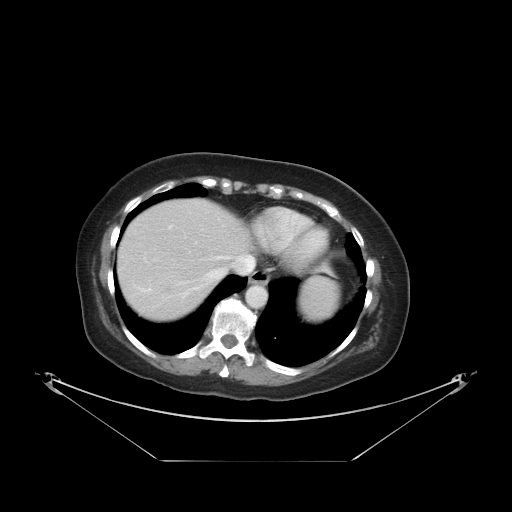
512x512; CT slice

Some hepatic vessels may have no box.
hepatic vessel: box=[213, 256, 253, 273]; box=[188, 308, 190, 310]; box=[169, 226, 171, 228]; box=[208, 268, 227, 285]; box=[141, 289, 150, 290]